FLAIR MR image.
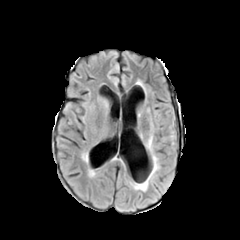
T1-weighted MR.
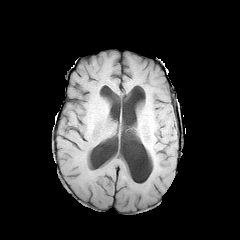
Post-contrast T1-weighted magnetic resonance.
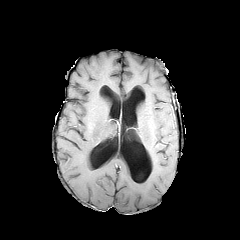
T2-weighted MRI.
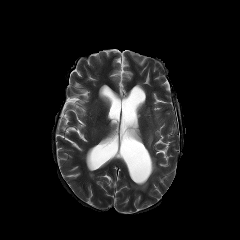
Edema: bounding box bbox(131, 135, 159, 191).